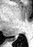 MR image
The posterior hippocampus is bounded by 12, 37, 16, 40.